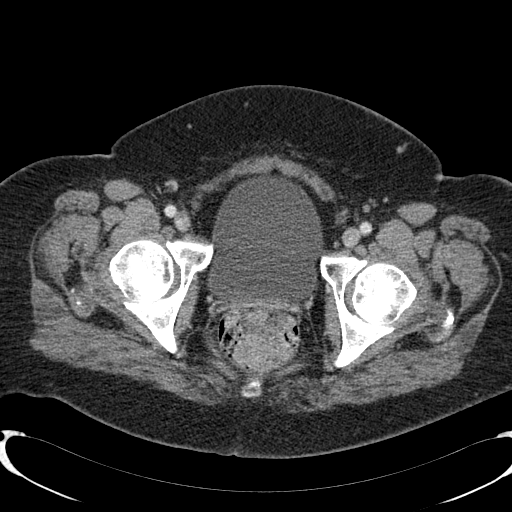

CT scan slice

Urinary bladder — [207,170,323,303].